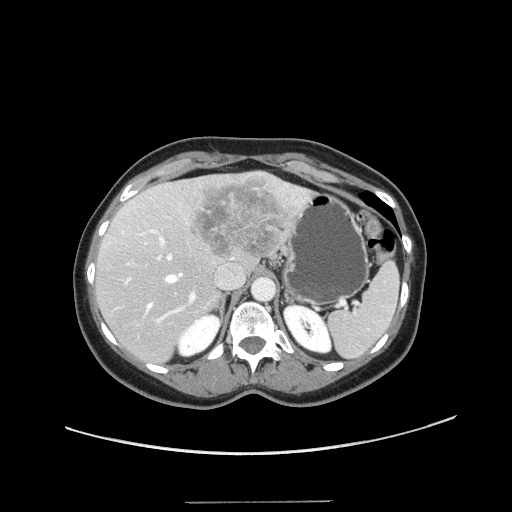

CT image; Liver
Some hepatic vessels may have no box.
10 hepatic vessel regions are bounded by (x1=151, y1=230, x2=156, y2=232), (x1=158, y1=256, x2=160, y2=258), (x1=190, y1=292, x2=195, y2=300), (x1=160, y1=237, x2=163, y2=243), (x1=126, y1=279, x2=129, y2=281), (x1=168, y1=254, x2=171, y2=258), (x1=147, y1=303, x2=152, y2=309), (x1=156, y1=308, x2=181, y2=321), (x1=166, y1=273, x2=181, y2=281), (x1=216, y1=264, x2=243, y2=288). The liver tumor is bounded by (x1=187, y1=173, x2=292, y2=262).